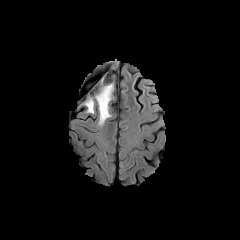
FLAIR MR.
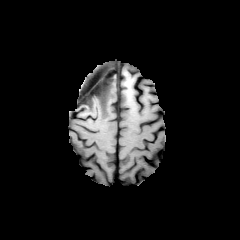
Same slice, T1-weighted MRI.
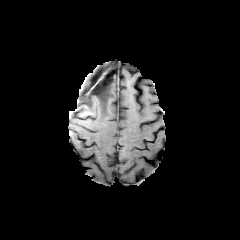
Post-contrast T1-weighted MR image.
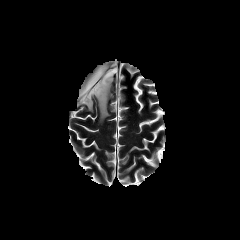
T2-weighted magnetic resonance.
Brain
The edema is bounded by [79,77,113,124]. The non-enhancing tumor core appears at [92,78,101,93].